FLAIR magnetic resonance.
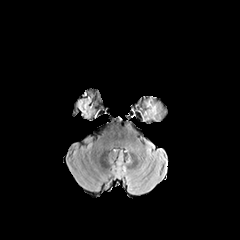
T1-weighted magnetic resonance.
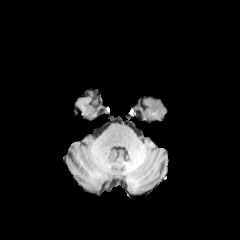
Post-contrast T1-weighted MRI.
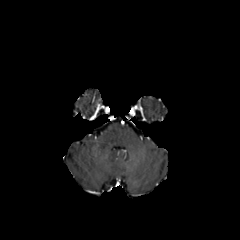
T2-weighted MR.
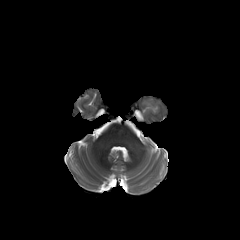
Brain
Edema — <bbox>143, 98, 158, 119</bbox>.